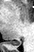 34x52 px. MRI.
Posterior hippocampus: bounding box x1=9 y1=40 x2=20 y2=45.